CT | Liver | Field of view 320x320 mm
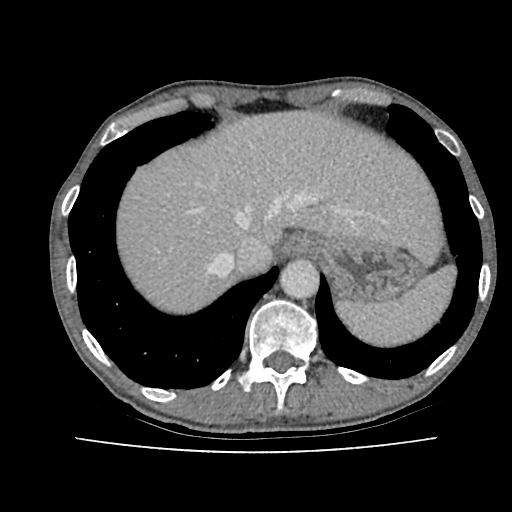
liver:
  - 117, 111, 446, 312